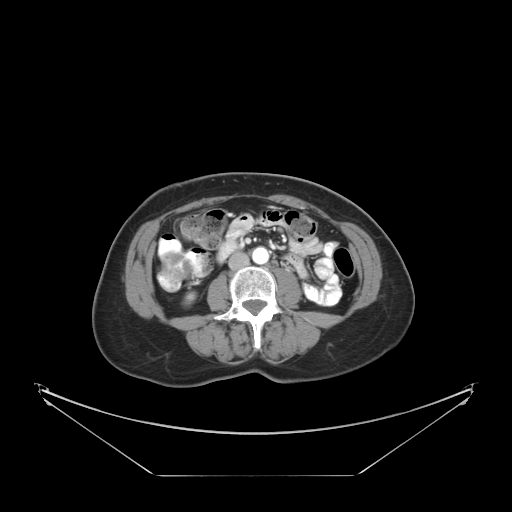

CT slice
Colon tumor — {"x1": 161, "y1": 251, "x2": 192, "y2": 281}.